FLAIR MR image.
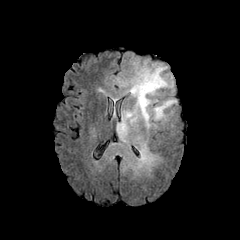
T1-weighted MR.
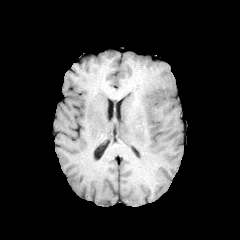
Post-contrast T1-weighted magnetic resonance.
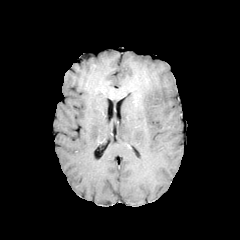
T2-weighted MRI.
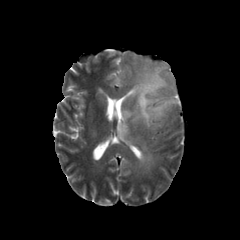
Head
Segmented structures:
- edema: 141:149:150:161, 112:64:176:139
- non-enhancing tumor core: 130:72:149:108